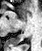
MRI slice. Image size 42x51.

posterior hippocampus: bbox(7, 38, 17, 43)